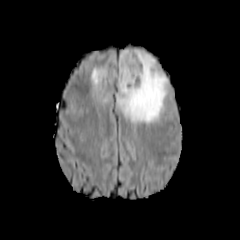
FLAIR MR image.
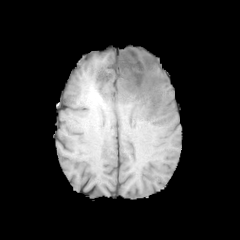
T1-weighted MRI.
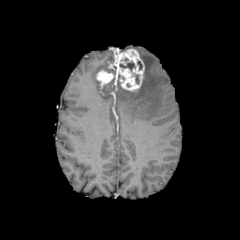
Same slice, post-contrast T1-weighted magnetic resonance.
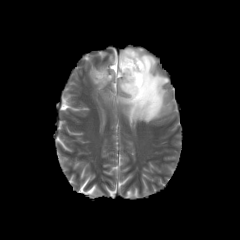
T2-weighted MRI.
Brain
{"enhancing_tumor": ["[96,48,144,91]"], "non-enhancing_tumor_core": ["[120,61,136,70]"], "edema": ["[90,65,107,90]", "[118,50,170,124]"]}